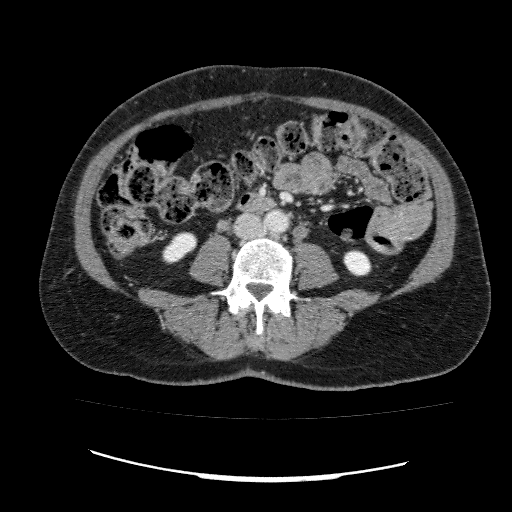

CT image
Annotated regions:
* kidney: (345,252,369,274), (164,234,195,261)